Head | Slice 104 of 155
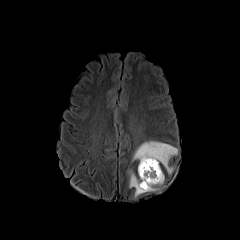
FLAIR MR.
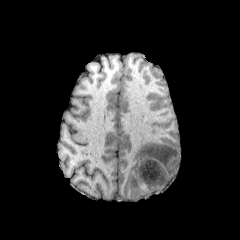
T1-weighted magnetic resonance.
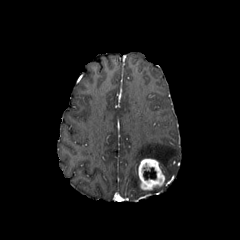
Post-contrast T1-weighted magnetic resonance.
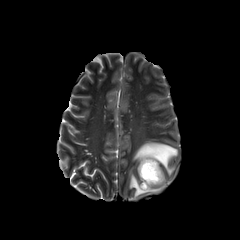
T2-weighted magnetic resonance.
{
  "edema": [
    "bbox(129, 170, 146, 197)",
    "bbox(133, 141, 177, 173)"
  ],
  "non-enhancing_tumor_core": [
    "bbox(144, 167, 156, 179)"
  ],
  "enhancing_tumor": [
    "bbox(137, 157, 164, 191)"
  ]
}